Head.
FLAIR MRI.
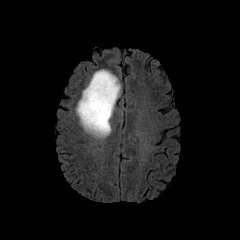
T1-weighted MR.
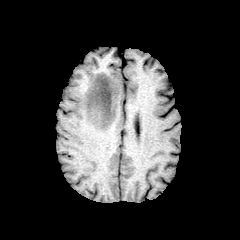
Post-contrast T1-weighted MR.
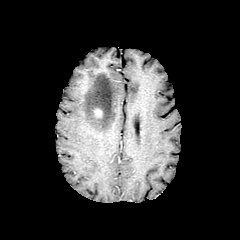
T2-weighted MR.
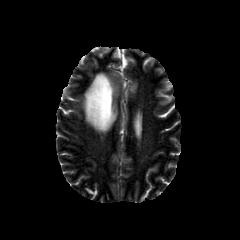
<segmentation>
  <edema>[74, 69, 120, 138]</edema>
</segmentation>